Head. Image size 240x240.
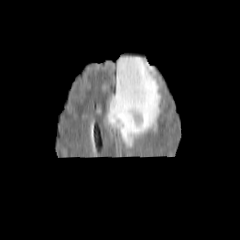
FLAIR MR image.
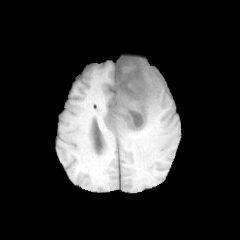
T1-weighted MR of the same slice.
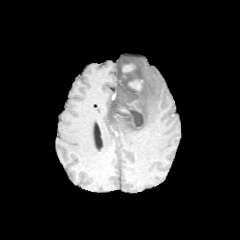
Post-contrast T1-weighted magnetic resonance of the same slice.
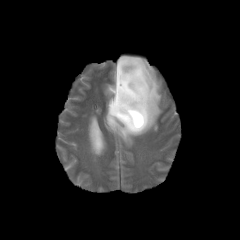
T2-weighted MR image.
non-enhancing_tumor_core:
  - rect(116, 60, 146, 128)
edema:
  - rect(104, 55, 161, 143)
enhancing_tumor:
  - rect(129, 79, 142, 90)
  - rect(123, 66, 133, 71)